FLAIR MR.
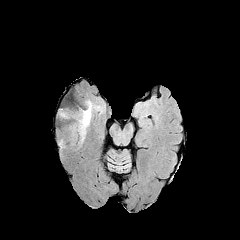
T1-weighted MR.
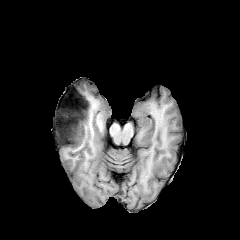
Post-contrast T1-weighted MRI.
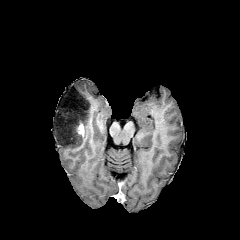
T2-weighted magnetic resonance.
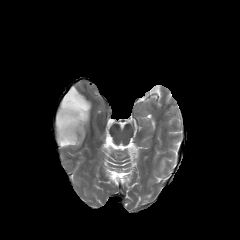
Head.
Enhancing tumor: 76 122 84 137.
Edema: 87 100 93 126.
Non-enhancing tumor core: 58 96 89 146.